T2-weighted MR.
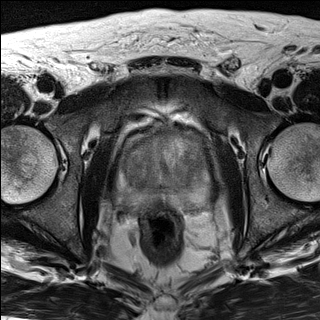
ADC MR image.
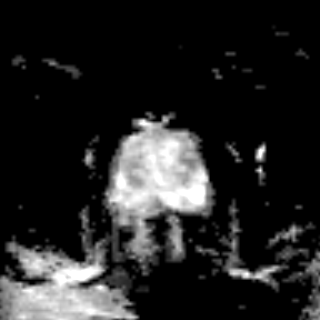
Prostate | Image size 320x320
Prostate peripheral zone — (110,135,210,210).
Prostate transition zone — (122,132,208,192).